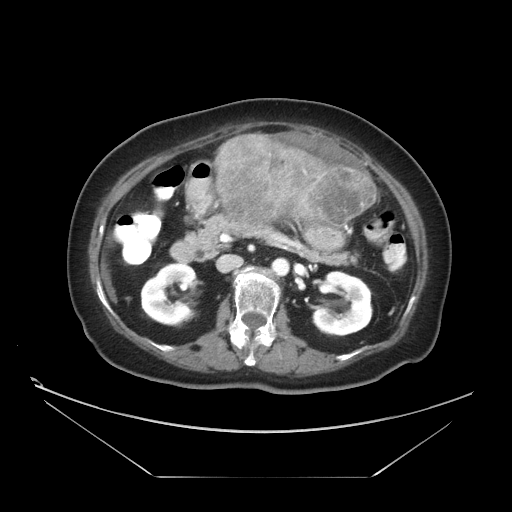

512x512; CT
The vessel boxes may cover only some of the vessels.
The liver tumor lies within [x1=217, y1=136, x2=376, y2=225].